Field of view 500x500 mm | Slice index 39 | CT scan slice

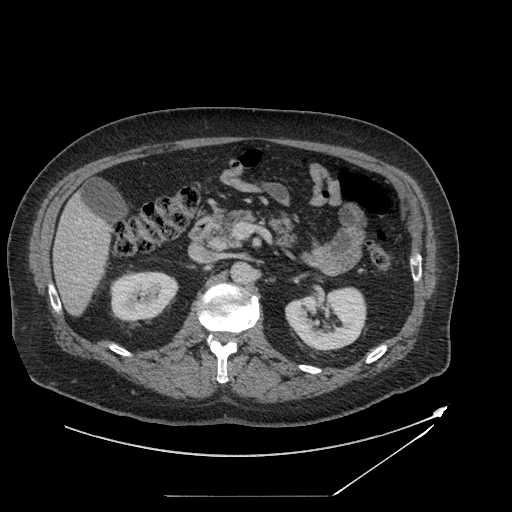

Pancreatic tumor — [209, 238, 227, 250].
Pancreas — [204, 210, 297, 250].